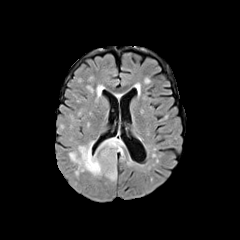
FLAIR MR.
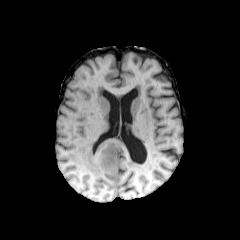
Same slice, T1-weighted magnetic resonance.
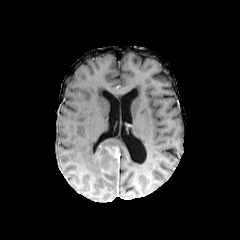
Post-contrast T1-weighted MR.
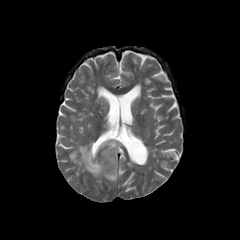
T2-weighted magnetic resonance.
240x240 px
<segmentation>
  <edema>bbox=[69, 136, 125, 181]</edema>
  <non-enhancing_tumor_core>bbox=[96, 144, 118, 174]</non-enhancing_tumor_core>
  <enhancing_tumor>bbox=[107, 147, 120, 171]</enhancing_tumor>
</segmentation>